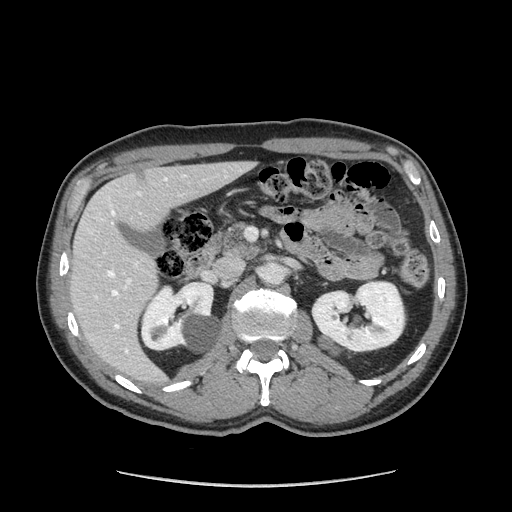

CT image.
Pancreas = rect(222, 223, 257, 257).